512x512 px, Abdomen, Slice 44 of 110, CT slice, Image width 410 mm 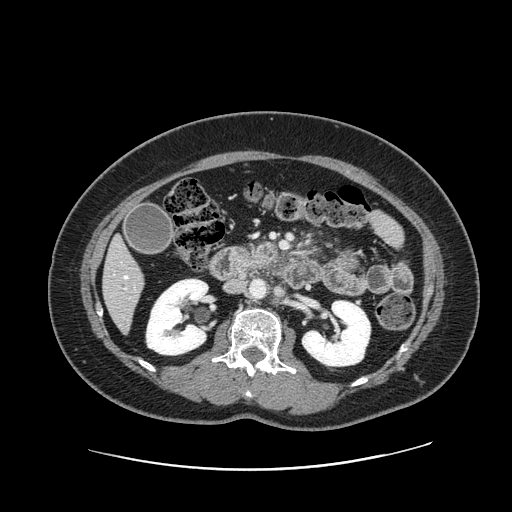
{"pancreas": [{"x1": 236, "y1": 244, "x2": 276, "y2": 270}]}